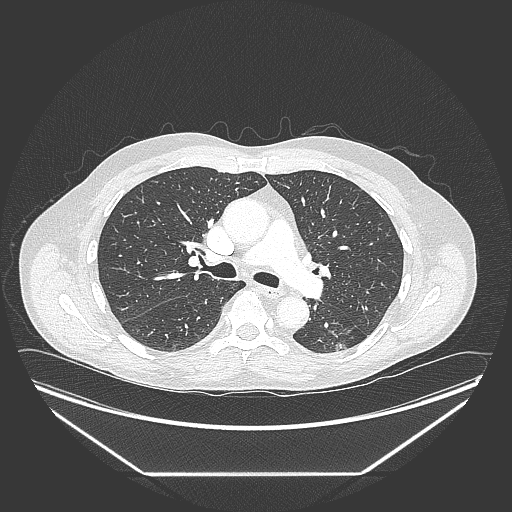 Image size 512x512, CT
• lung tumor: box(328, 328, 351, 351)